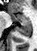

MRI slice; Image size 37x51; Hippocampus
The anterior hippocampus is bounded by (10,13,30,22). The posterior hippocampus appears at (17,23,30,36).